Abdomen. Image size 512x512. CT slice.

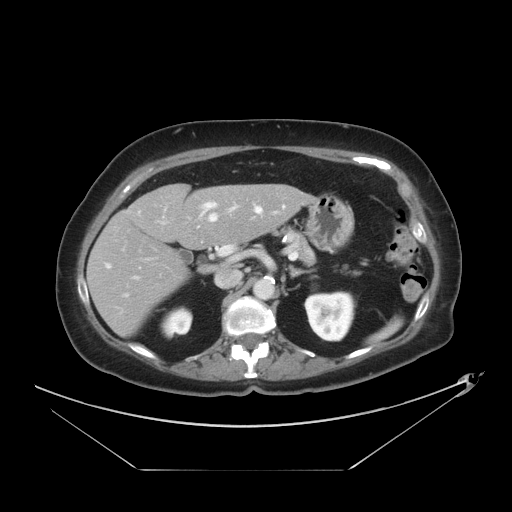 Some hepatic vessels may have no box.
<segmentation>
  <hepatic_vessel><box>124,294,127,295</box>, <box>200,202,216,221</box>, <box>216,244,234,255</box>, <box>254,206,261,213</box>, <box>229,204,237,210</box>, <box>274,212,277,212</box>, <box>106,264,110,267</box>, <box>283,205,284,207</box>, <box>134,277,137,278</box></hepatic_vessel>
</segmentation>